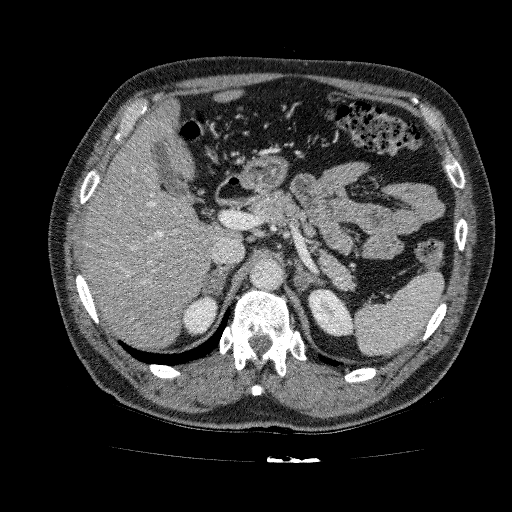
CT slice. Image size 512x512.

2 kidney regions appear at box=[309, 289, 352, 335]; box=[183, 297, 216, 333]. 2 liver regions appear at box=[81, 97, 241, 349]; box=[213, 90, 241, 101].